Abdomen. Image width 409 mm. CT.
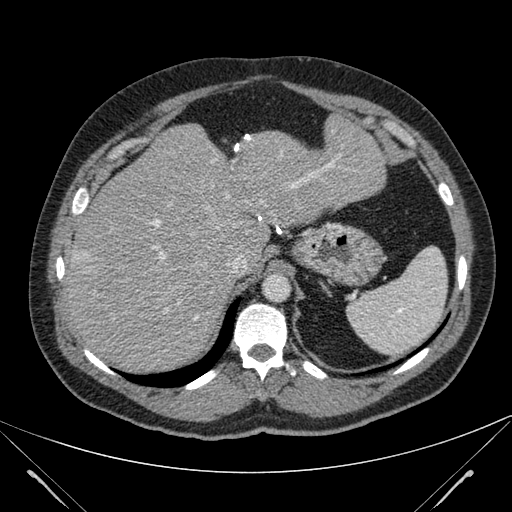
The liver is bounded by (63,114,386,372).